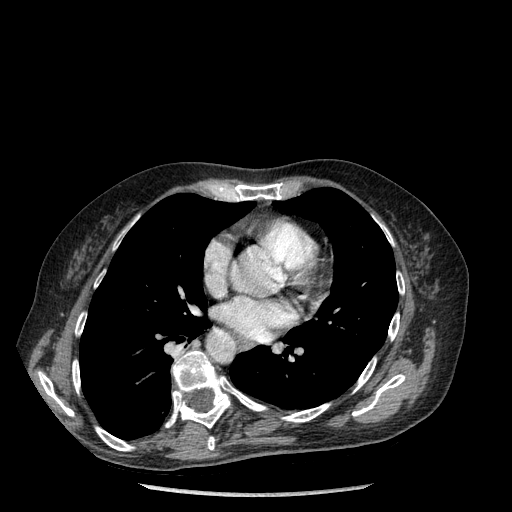
CT scan slice.

Annotated regions:
- bone: 207, 436, 214, 449; 95, 427, 134, 451; 353, 357, 376, 392; 72, 360, 80, 393; 38, 371, 74, 416; 388, 313, 399, 340; 374, 218, 394, 245; 165, 349, 266, 428; 396, 272, 404, 294; 224, 183, 285, 201; 75, 312, 86, 335; 113, 215, 139, 249; 281, 403, 330, 422; 352, 374, 405, 416
- lung: 80, 193, 254, 439; 230, 187, 398, 409